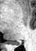

36x51 | Magnetic resonance

Annotated regions:
* posterior hippocampus: <bbox>13, 41, 20, 44</bbox>